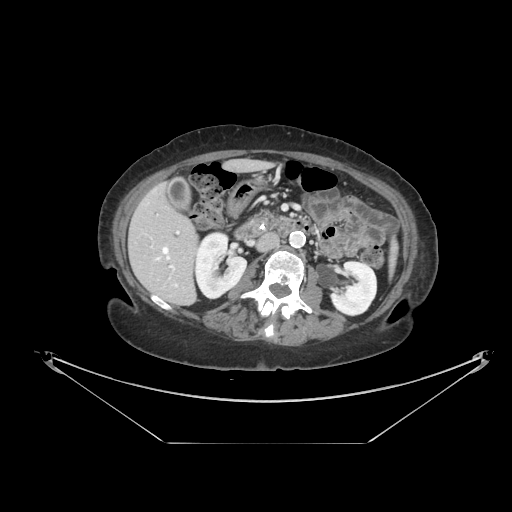 512x512 px | Computed tomography | Abdomen
{"pancreas": ["<bbox>260, 211, 274, 218</bbox>"]}